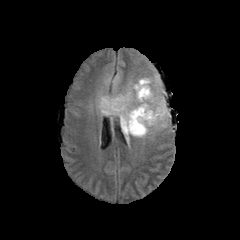
FLAIR MR image.
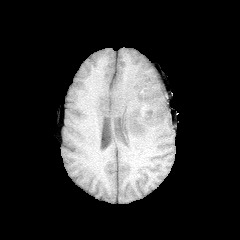
T1-weighted MR image of the same slice.
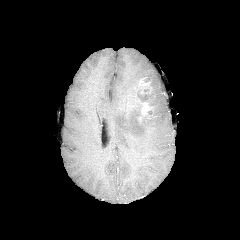
Same slice, post-contrast T1-weighted MR.
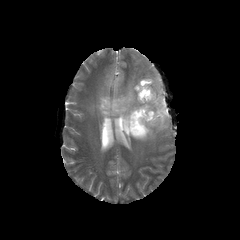
T2-weighted MR image.
non-enhancing_tumor_core:
  - [132,88,159,130]
  - [107,101,128,117]
edema:
  - [127,82,139,95]
  - [97,80,171,141]
enhancing_tumor:
  - [138,100,152,119]
  - [118,100,127,110]
  - [137,80,149,91]